FLAIR MR image.
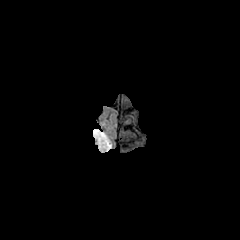
T1-weighted MR image.
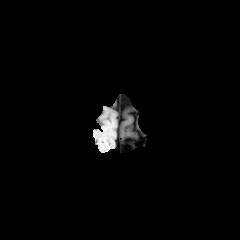
Post-contrast T1-weighted magnetic resonance.
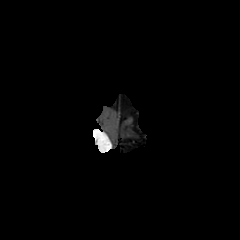
T2-weighted MR.
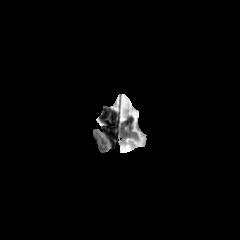
240x240 px | Head
Segmented structures:
- enhancing tumor: 93 129 111 152